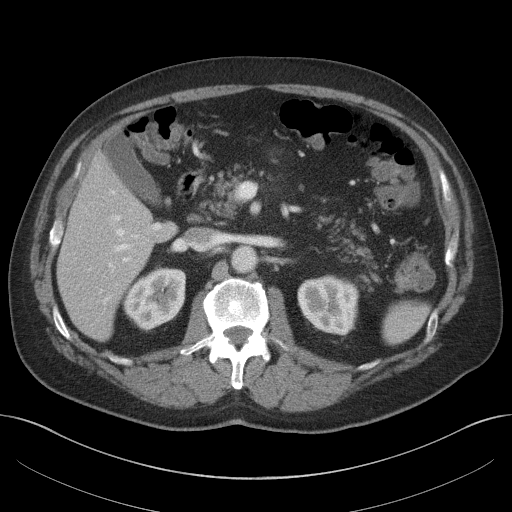

CT scan slice
Segmented structures:
- kidney: box(299, 279, 356, 332); box(125, 270, 184, 327)
- liver: box(57, 153, 153, 339)